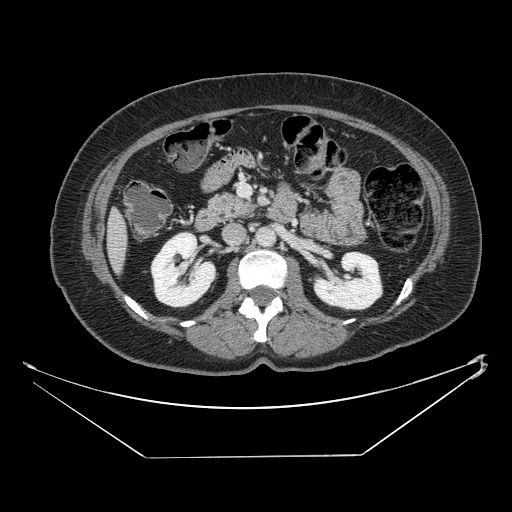
CT image. pancreas:
  - box=[207, 190, 255, 223]